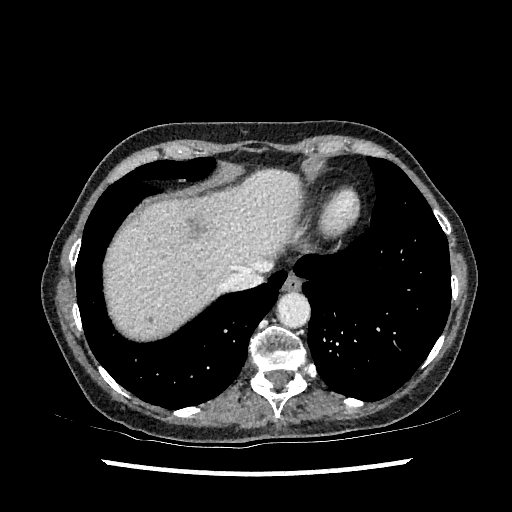 512x512 px, Computed tomography

{"liver_lesion": ["[188, 216, 208, 239]"], "liver": ["[104, 170, 301, 336]"]}